MRI slice. Slice index 21. Hippocampus. 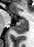
Posterior hippocampus = l=13, t=22, r=27, b=33.
Anterior hippocampus = l=18, t=18, r=27, b=21.